CT image. 512x512. 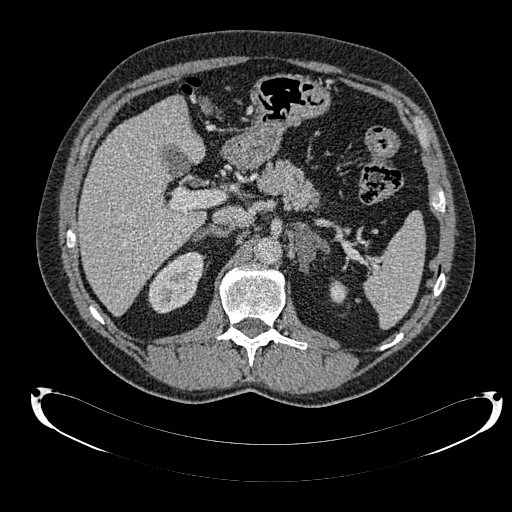 Kidney = 149 252 202 312, 331 282 345 301.
Liver = 78 95 205 314.